Slice index 34, Image width 475 mm, CT scan slice

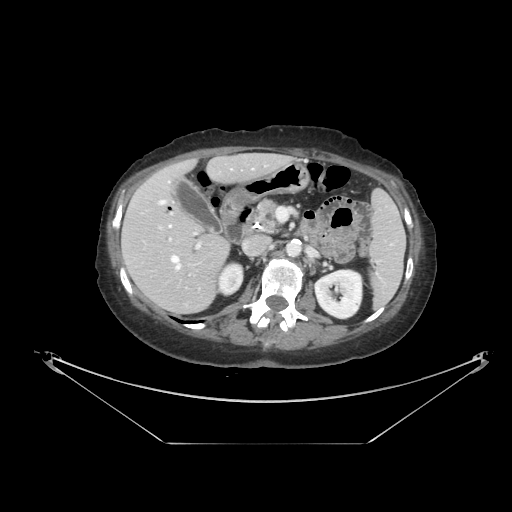
pancreas:
  - (257, 200, 278, 232)